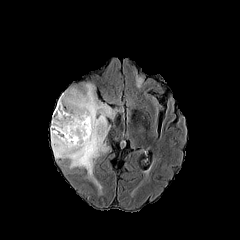
FLAIR MR.
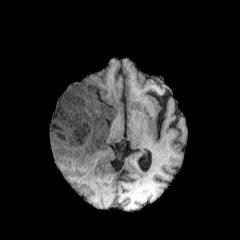
T1-weighted MR image of the same slice.
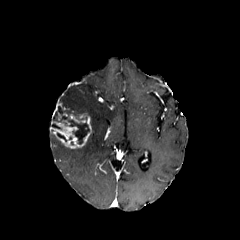
Post-contrast T1-weighted MRI.
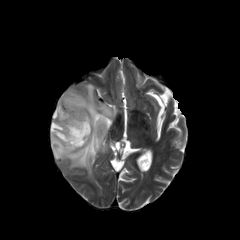
T2-weighted MRI.
240x240.
Annotated regions:
- enhancing tumor: 50:113:92:149
- non-enhancing tumor core: 68:120:89:143, 51:105:64:128
- edema: 101:92:114:103, 50:82:118:191